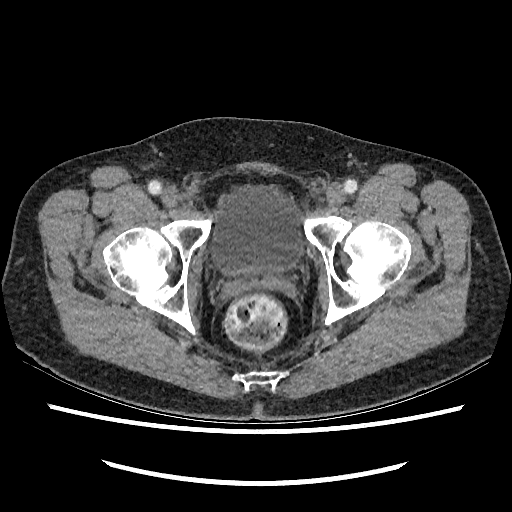 Computed tomography; Pelvis
Urinary bladder = (left=204, top=184, right=311, bottom=275).